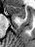

Image size 35x47; MRI slice

Segmented structures:
- anterior hippocampus: box=[8, 5, 25, 18]